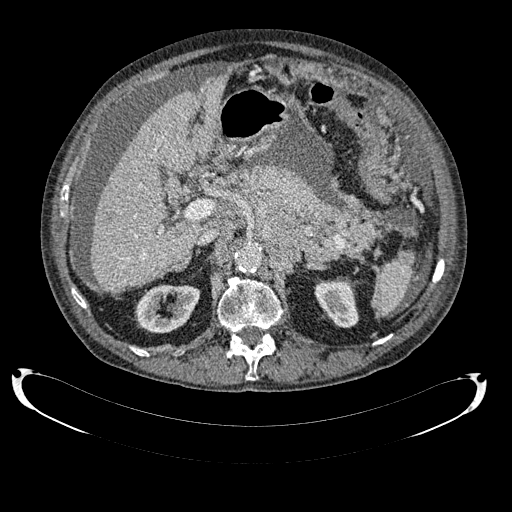 CT scan slice. Liver. 512x512.
Annotated regions:
- liver: box(92, 74, 227, 294)
- hepatic lesion: box(103, 212, 112, 223)
- kidney: box(315, 281, 358, 327); box(136, 285, 199, 332)